Field of view 330x330 mm. Slice 17/47. CT slice.

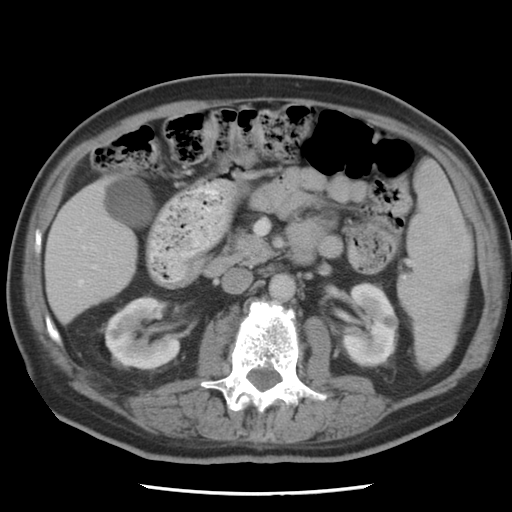
Pancreas at (left=221, top=225, right=272, bottom=268).